CT scan slice; Abdomen 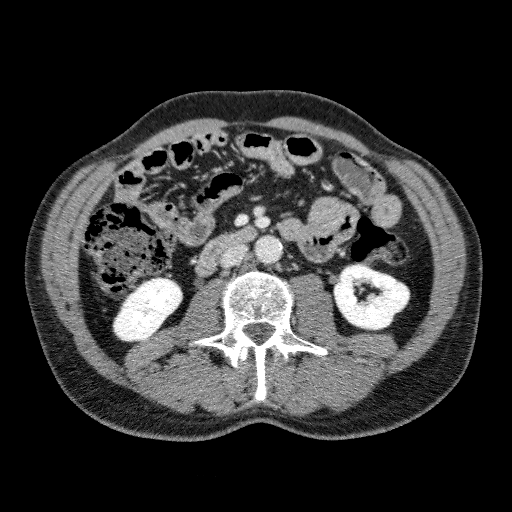
<segmentation>
  <kidney>region(334, 265, 408, 329); region(114, 278, 181, 340)</kidney>
</segmentation>